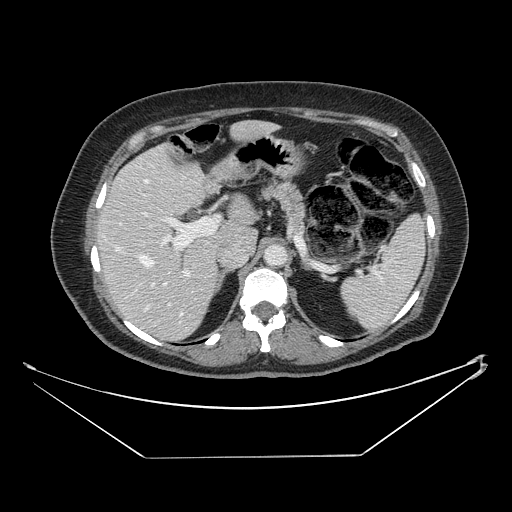 Computed tomography
pancreas:
  - rect(256, 177, 306, 240)